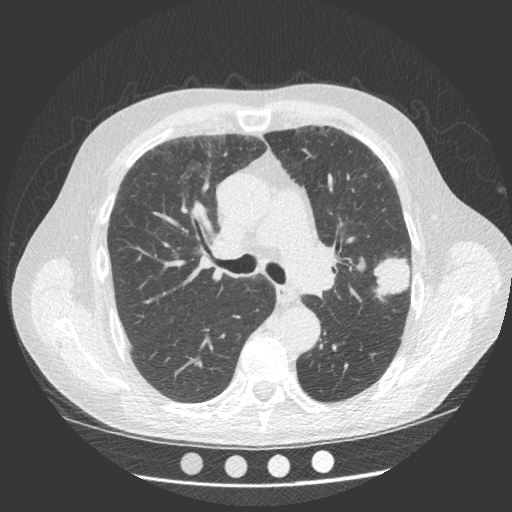 CT, Thorax, 512x512 px
lung tumor: (351,256,366,272), (372,255,412,303)